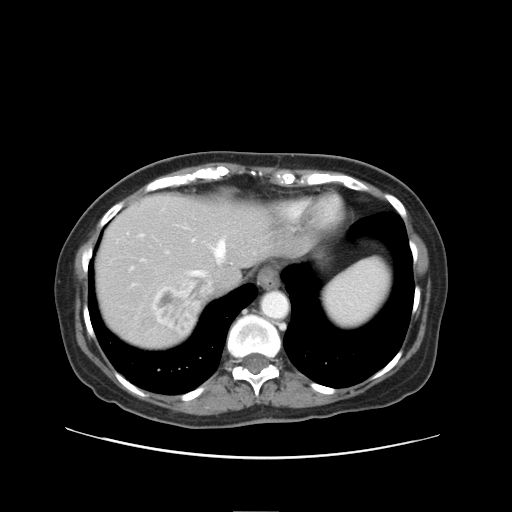
CT scan slice
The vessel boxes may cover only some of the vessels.
{"liver_tumor": ["[152,285,199,333]"], "hepatic_vessel": ["[192,239,195,241]", "[191,271,205,276]", "[209,283,210,284]", "[212,241,225,262]", "[141,235,143,236]", "[185,227,187,229]", "[131,268,132,270]"]}